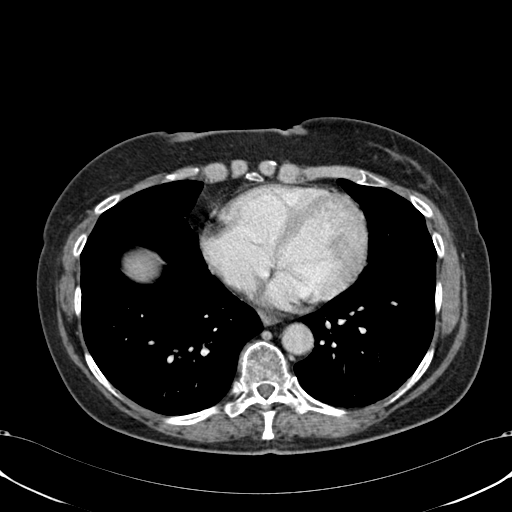

CT scan slice
<segmentation>
  <liver>bbox(122, 252, 158, 282)</liver>
</segmentation>